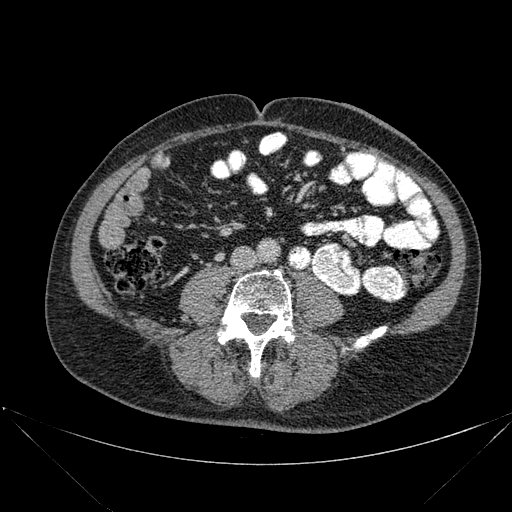
CT
Segmented structures:
• bone: bbox(217, 270, 294, 377); bbox(354, 326, 386, 347)